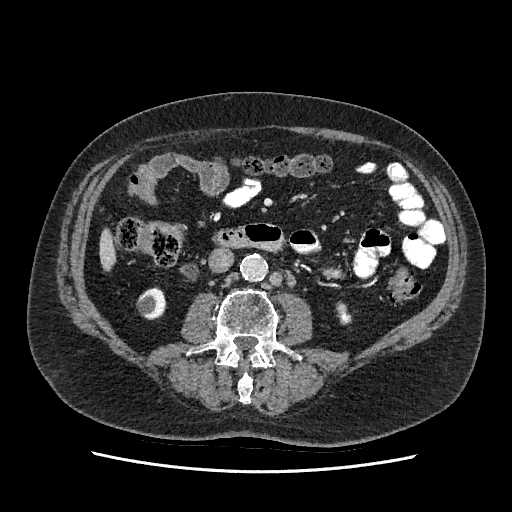 CT scan slice, Liver
The liver lies within <box>101,230,114,269</box>. 2 kidney regions are located at <box>145,289,164,317</box>, <box>341,312,348,321</box>.